Brain. Image width 240 mm. Slice 111/155.
FLAIR MRI.
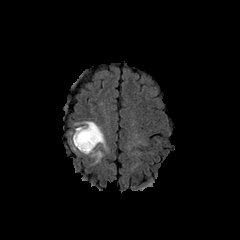
T1-weighted MR image.
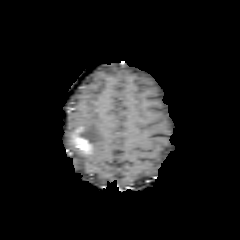
Post-contrast T1-weighted MRI.
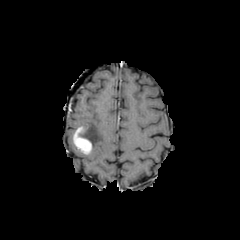
T2-weighted magnetic resonance.
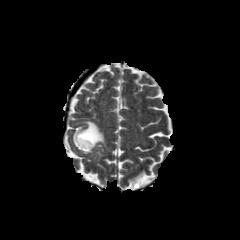
Enhancing tumor: <bbox>73, 126, 92, 154</bbox>.
Non-enhancing tumor core: <bbox>79, 127, 96, 145</bbox>.
Edema: <bbox>82, 121, 106, 162</bbox>.